FLAIR MRI.
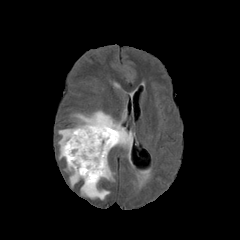
T1-weighted MR.
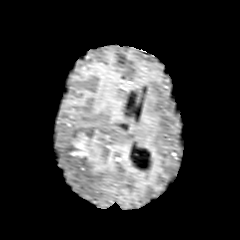
Post-contrast T1-weighted MR.
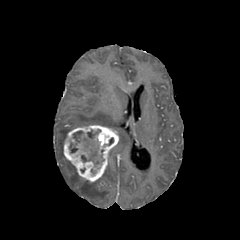
T2-weighted magnetic resonance.
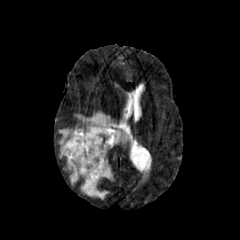
Brain.
{
  "non-enhancing_tumor_core": [
    "bbox(74, 131, 81, 140)"
  ],
  "enhancing_tumor": [
    "bbox(62, 124, 119, 182)"
  ],
  "edema": [
    "bbox(81, 179, 109, 199)",
    "bbox(65, 162, 78, 186)",
    "bbox(74, 111, 132, 147)",
    "bbox(102, 166, 114, 180)",
    "bbox(58, 128, 71, 158)"
  ]
}